Brain
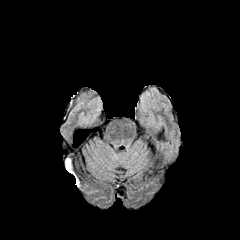
FLAIR magnetic resonance.
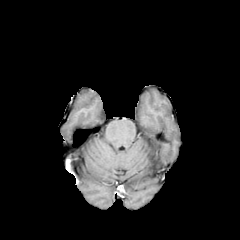
Same slice, T1-weighted MRI.
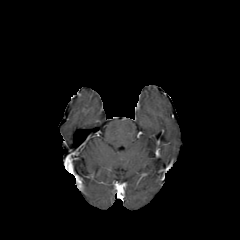
Same slice, post-contrast T1-weighted MR image.
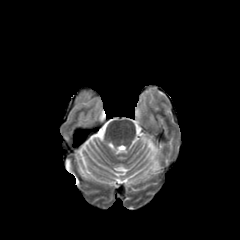
T2-weighted MR.
Edema at 65:158:80:187.